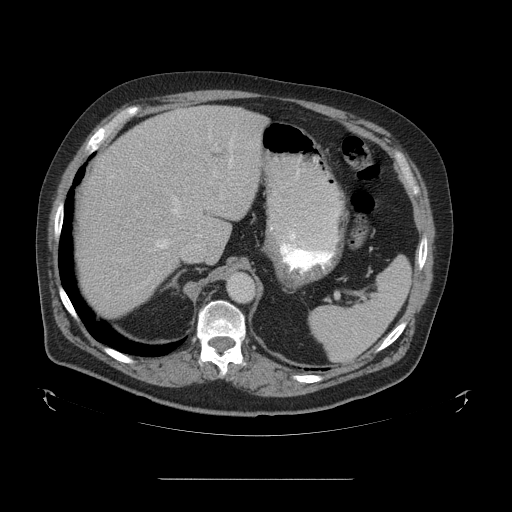

Computed tomography. 512x512. Abdomen.
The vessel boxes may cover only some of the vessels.
Hepatic vessel — [178,243,203,261], [228,133,234,173], [145,166,148,170], [200,221,202,222], [165,189,167,190], [209,223,212,226], [170,194,188,218], [196,233,202,236], [149,238,173,251], [212,147,219,151], [209,169,215,184], [152,271,157,274], [136,141,141,145].